Head
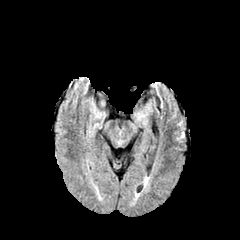
FLAIR MR.
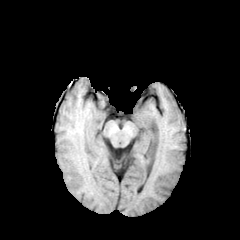
T1-weighted magnetic resonance.
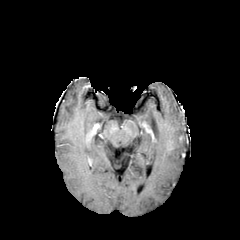
Same slice, post-contrast T1-weighted MR image.
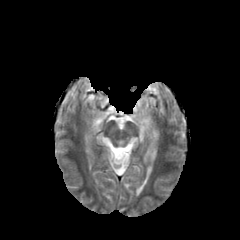
T2-weighted MRI.
Edema: (x1=135, y1=106, x2=150, y2=127).